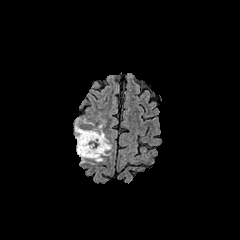
FLAIR magnetic resonance.
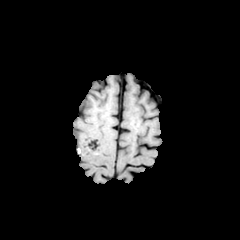
T1-weighted MR image of the same slice.
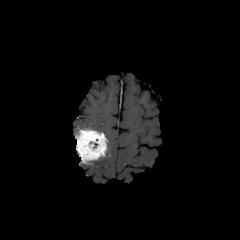
Same slice, post-contrast T1-weighted magnetic resonance.
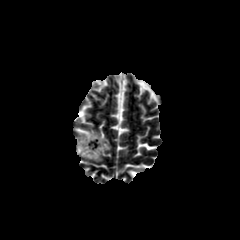
T2-weighted MR image of the same slice.
Head; 240x240 px
2 edema regions appear at rect(105, 140, 111, 156); rect(84, 119, 103, 132). The enhancing tumor is located at rect(76, 128, 107, 162).